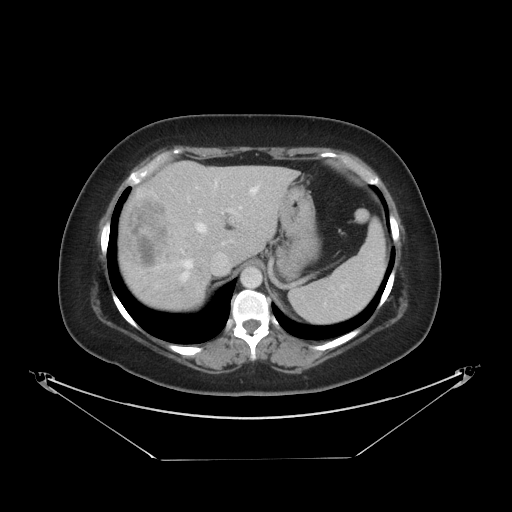
CT slice; 512x512
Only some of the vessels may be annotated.
* liver tumor: x1=127 y1=198 x2=167 y2=267
* hepatic vessel: x1=249 y1=185 x2=259 y2=196, x1=214 y1=180 x2=217 y2=189, x1=195 y1=185 x2=199 y2=188, x1=181 y1=259 x2=192 y2=279, x1=195 y1=222 x2=206 y2=233, x1=198 y1=208 x2=201 y2=213, x1=229 y1=209 x2=236 y2=213